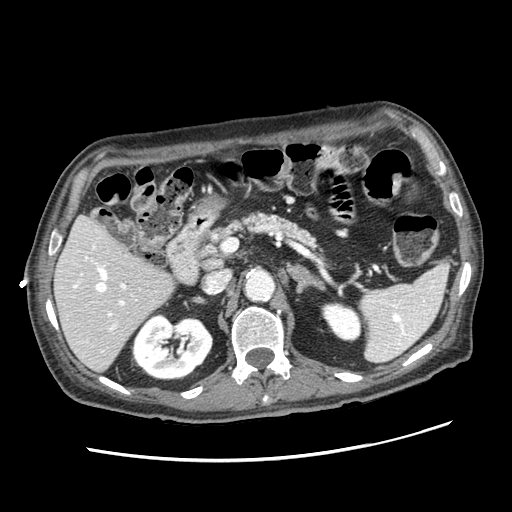

Image size 512x512, CT scan slice

Annotated regions:
* pancreas: 225:215:317:247